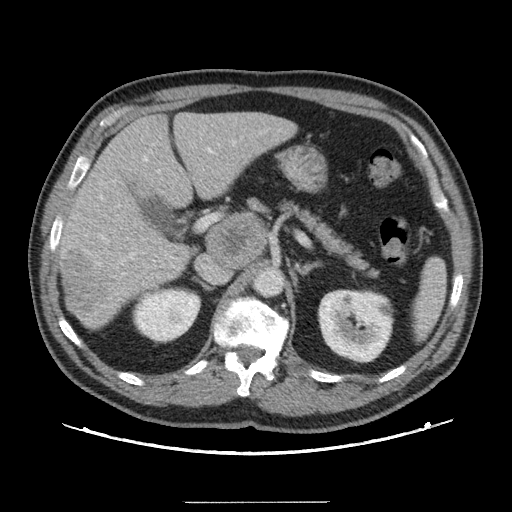

Liver; 512x512; CT slice

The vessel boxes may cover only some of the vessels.
Findings:
- liver tumor: {"x1": 63, "y1": 249, "x2": 114, "y2": 313}